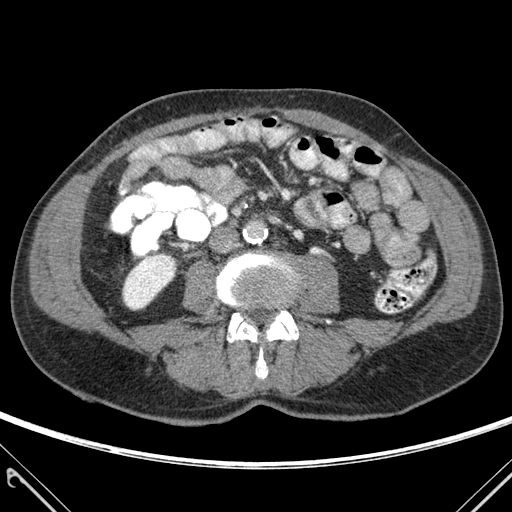
CT slice | Abdomen
Annotated regions:
• kidney: bbox=[124, 255, 174, 308]
• bone: bbox=[228, 313, 256, 341]; bbox=[267, 310, 298, 340]; bbox=[256, 348, 267, 378]; bbox=[217, 254, 295, 306]